CT image; Liver; Field of view 432 mm wide, 1.50 mm slice spacing 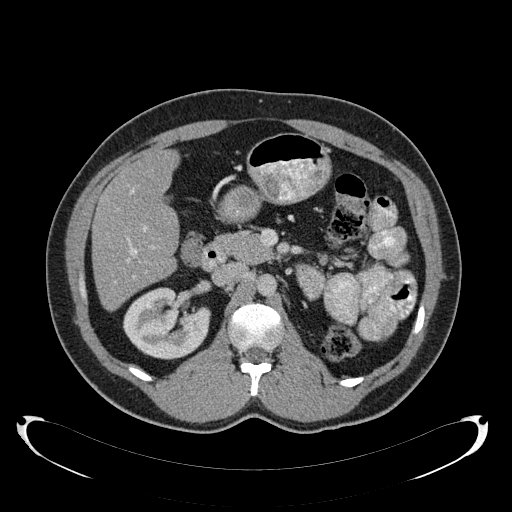

The liver lies within box(92, 150, 178, 309). The kidney is located at box(124, 288, 209, 358).